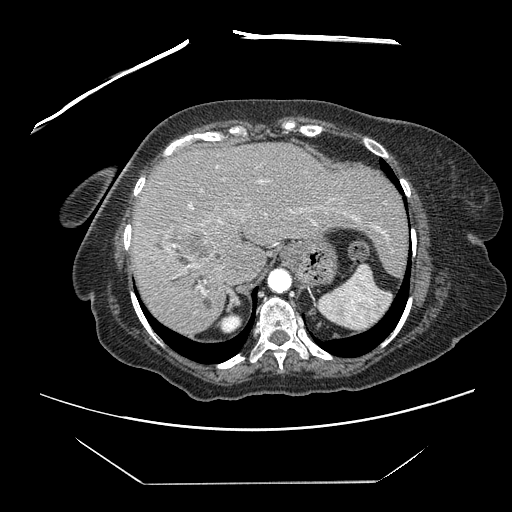
CT image.
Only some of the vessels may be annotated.
Hepatic vessel: (200,287,203,291), (189,204,192,208), (290,210,292,211), (300,209,302,210), (351,215,357,219).
Liver tumor: (167,226,214,269).